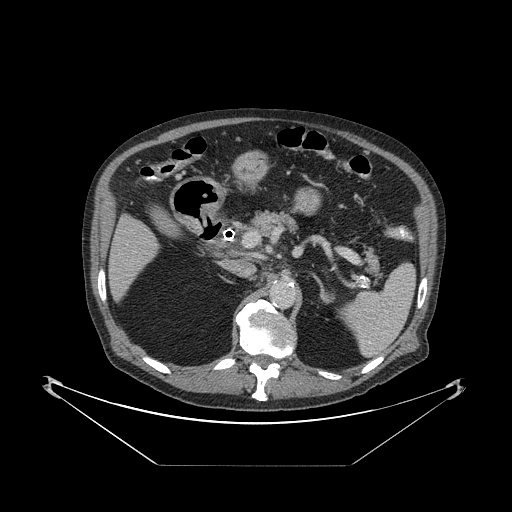
512x512 px. Abdomen. Computed tomography. Pancreas: bounding box [x1=365, y1=247, x2=381, y2=283], [x1=241, y1=210, x2=298, y2=236].